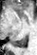

MR. Image size 37x55. posterior_hippocampus:
  - region(13, 36, 26, 47)